Image size 512x512. CT slice. Slice 149 of 845.
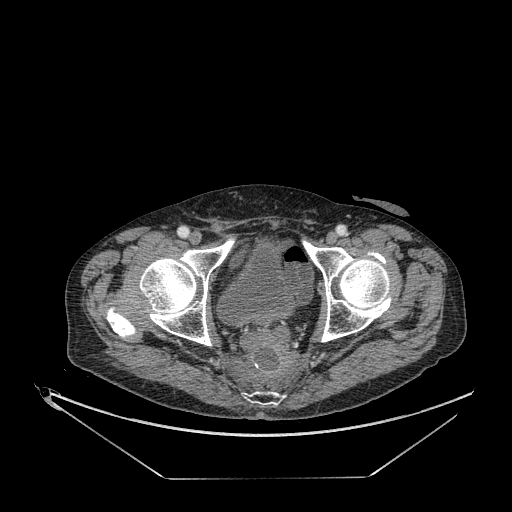 Annotated regions:
* urinary bladder: 217,239,298,324